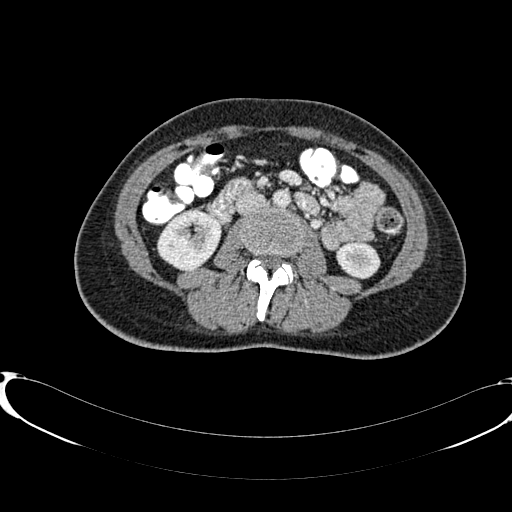 512x512 px | Abdomen | CT scan slice
{
  "kidney": [
    "x1=338 y1=244 x2=378 y2=277",
    "x1=158 y1=211 x2=220 y2=269"
  ]
}